MR image; Hippocampus

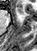 anterior_hippocampus:
  - <box>15,6,23,14</box>